Image size 31x54 | MR image

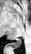 Posterior hippocampus = (left=9, top=39, right=21, bottom=48).